Slice 31 of 99, Computed tomography, Image width 388 mm

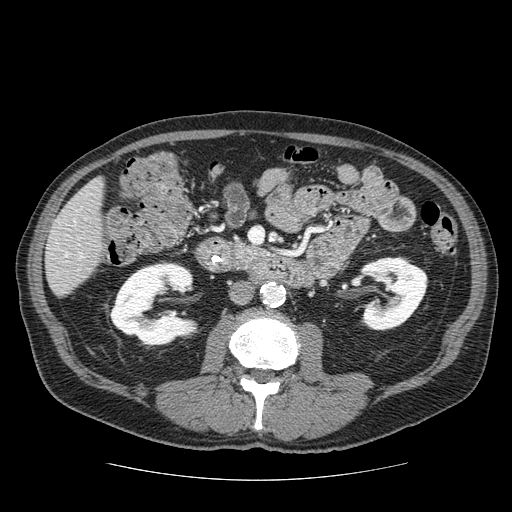

<segmentation>
  <pancreas>230,240,262,271</pancreas>
</segmentation>